CT, Head, Slice 662/707 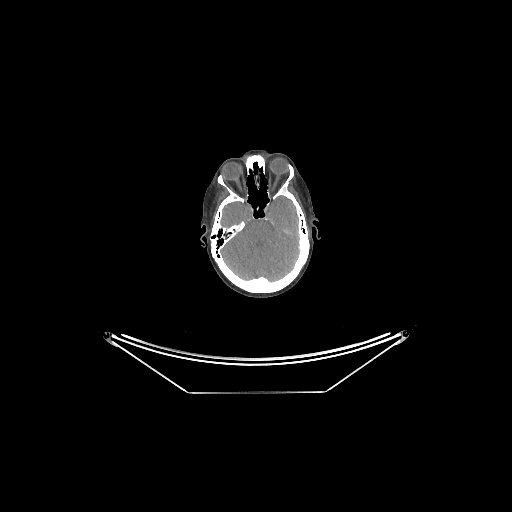
brain: bbox=[220, 195, 300, 282]